Slice 30/43, Abdomen, Computed tomography

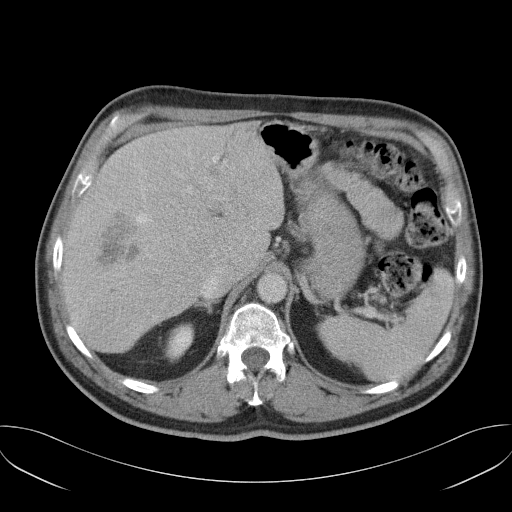 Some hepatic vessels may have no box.
<segmentation>
  <hepatic_vessel><box>136,214,149,225</box>, <box>219,198,223,199</box></hepatic_vessel>
  <liver_tumor><box>100,216,139,264</box></liver_tumor>
</segmentation>